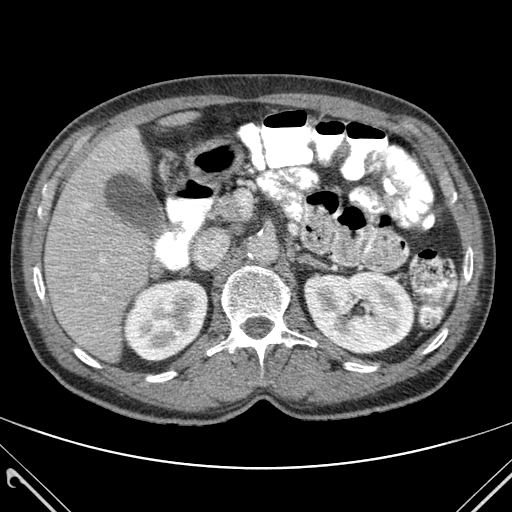
Liver, CT image
liver:
  - region(45, 127, 157, 362)
  - region(166, 113, 196, 124)
bone:
  - region(34, 266, 44, 298)
  - region(74, 349, 99, 367)
  - region(464, 249, 472, 280)
  - region(424, 330, 447, 353)
  - region(147, 372, 175, 381)
  - region(207, 266, 316, 364)
  - region(345, 363, 375, 372)
kidney:
  - region(305, 272, 413, 352)
  - region(125, 281, 206, 359)